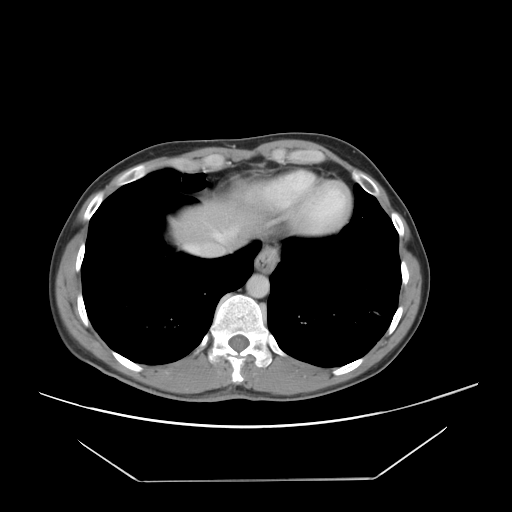

Computed tomography.
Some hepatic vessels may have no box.
Hepatic vessel = bbox=[212, 227, 236, 241].